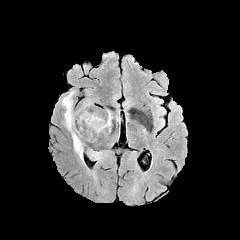
FLAIR MR image.
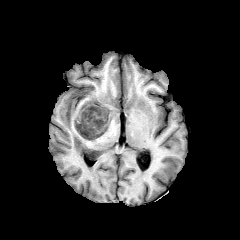
T1-weighted MRI of the same slice.
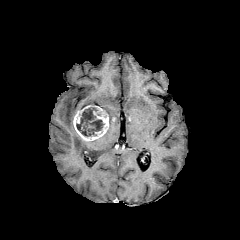
Same slice, post-contrast T1-weighted MR.
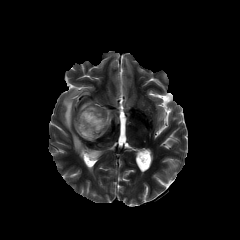
T2-weighted MR image.
Image size 240x240, Brain
Edema: 87, 149, 102, 161; 61, 90, 83, 159; 106, 109, 113, 126.
Non-enhancing tumor core: 76, 106, 105, 136.
Enhancing tumor: 73, 105, 109, 140.